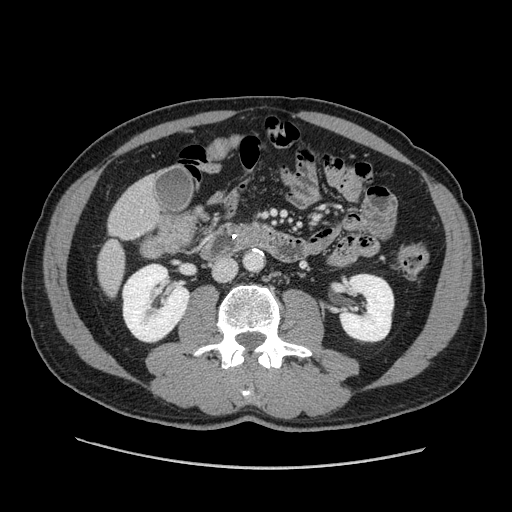
Image size 512x512 | Abdomen | CT slice

Pancreas: [x1=237, y1=217, x2=274, y2=241].